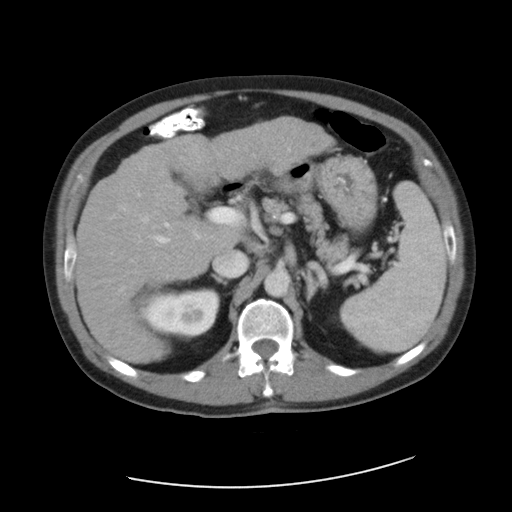
512x512, CT slice, Abdomen
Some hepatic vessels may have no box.
hepatic vessel: <box>195,232,200,238</box>, <box>212,208,235,221</box>, <box>142,217,148,222</box>, <box>164,222,168,226</box>, <box>154,236,169,242</box>